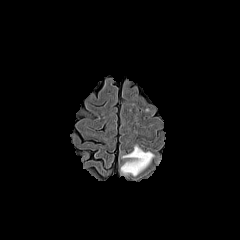
FLAIR MR.
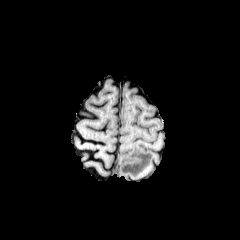
T1-weighted magnetic resonance of the same slice.
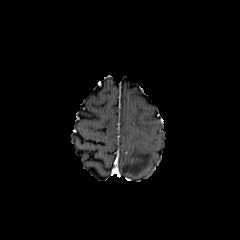
Post-contrast T1-weighted magnetic resonance.
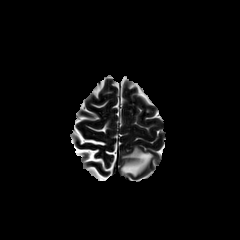
T2-weighted MR image.
Image size 240x240.
edema: (left=121, top=145, right=154, bottom=176)